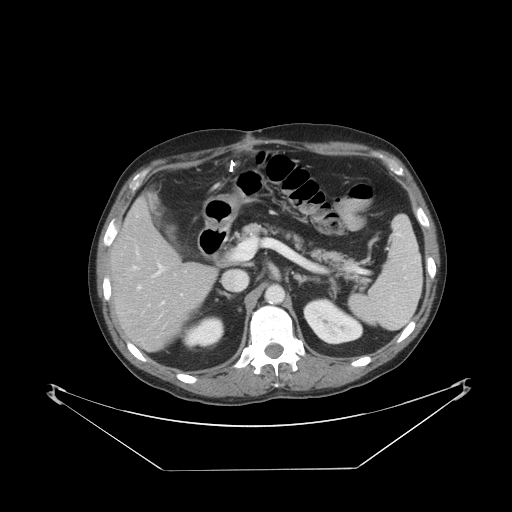
512x512. Abdomen. CT image.

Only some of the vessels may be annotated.
hepatic vessel: <bbox>137, 257, 138, 259</bbox>, <bbox>160, 301, 164, 304</bbox>, <bbox>137, 285, 141, 289</bbox>, <bbox>135, 249, 138, 255</bbox>, <bbox>132, 266, 138, 269</bbox>, <bbox>152, 263, 164, 280</bbox>, <bbox>156, 315, 160, 322</bbox>, <bbox>180, 293, 182, 295</bbox>